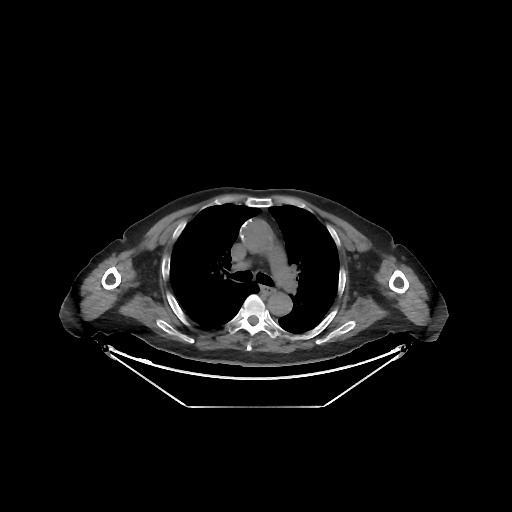 CT image, Chest
Lung: bounding box bbox=[256, 272, 274, 286]; bbox=[267, 205, 339, 333]; bbox=[170, 203, 262, 329].
Bone: bounding box bbox=[247, 198, 271, 206]; bbox=[167, 295, 187, 324]; bbox=[316, 321, 354, 343]; bbox=[291, 310, 336, 338]; bbox=[231, 295, 282, 339]; bbox=[101, 267, 120, 289]; bbox=[389, 270, 408, 293]; bbox=[157, 320, 193, 342]; bbox=[339, 271, 345, 291].